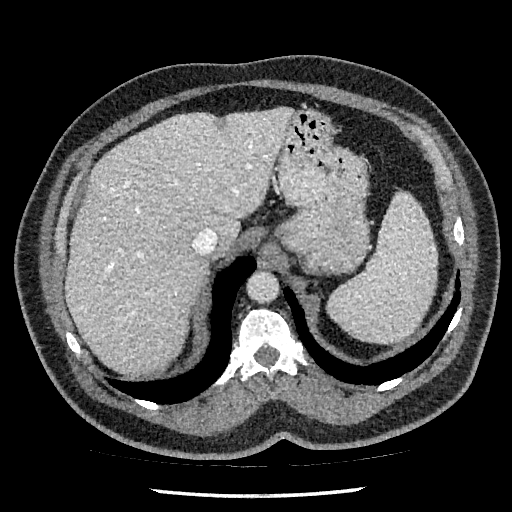

Image size 512x512. CT scan slice. Findings:
* hepatic lesion: [214,119,229,129]
* liver: [65,108,292,373]